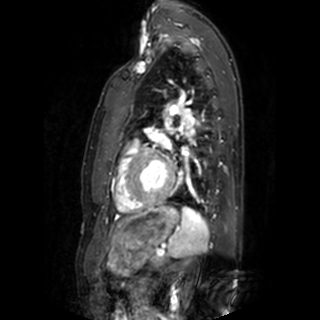 320x320 | MRI | Heart
Annotated regions:
• left atrium: 181 147 188 155